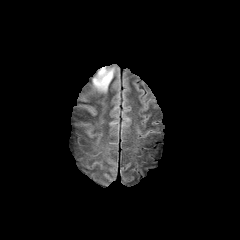
FLAIR MR image.
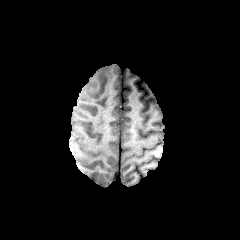
Same slice, T1-weighted MR.
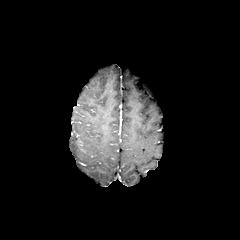
Post-contrast T1-weighted MR.
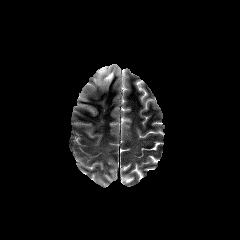
Same slice, T2-weighted MRI.
Brain.
The edema is bounded by 94, 67, 112, 87.